Image width 380 mm, CT, Slice index 54

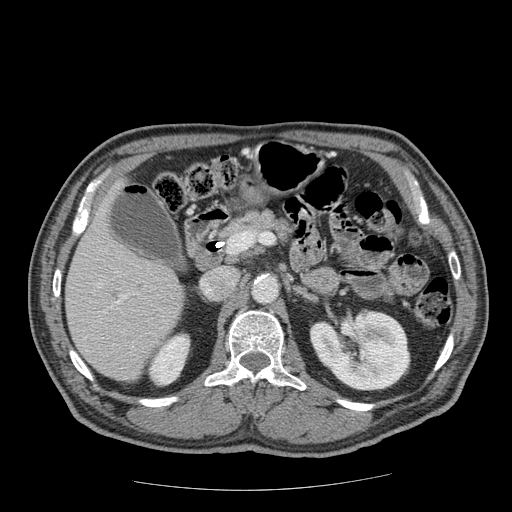 {
  "pancreas": [
    "(193, 208, 298, 272)"
  ]
}